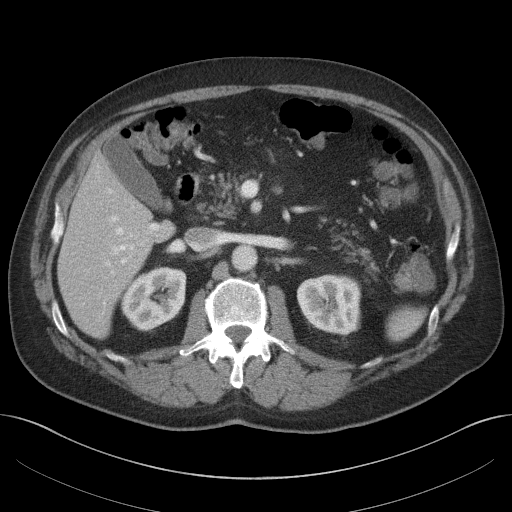 Image size 512x512, Liver, CT image
The liver appears at x1=58, y1=154, x2=154, y2=337. 2 kidney regions appear at x1=298, y1=277, x2=358, y2=331; x1=123, y1=269, x2=185, y2=327.